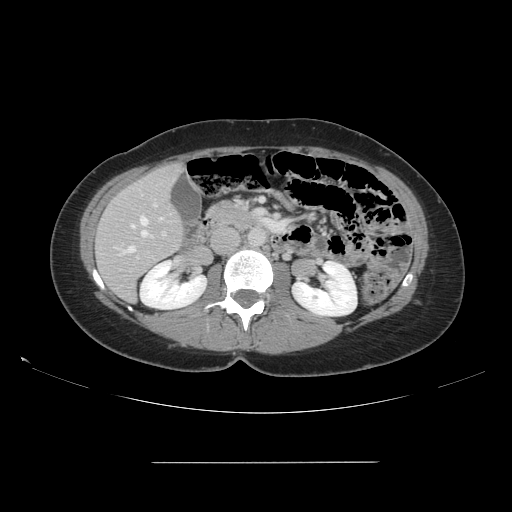

512x512 px | CT scan slice

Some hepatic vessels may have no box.
6 hepatic vessel regions appear at (left=140, top=216, right=153, bottom=237), (left=131, top=224, right=134, bottom=227), (left=162, top=232, right=165, bottom=234), (left=153, top=204, right=156, bottom=206), (left=116, top=246, right=135, bottom=253), (left=159, top=218, right=163, bottom=220).